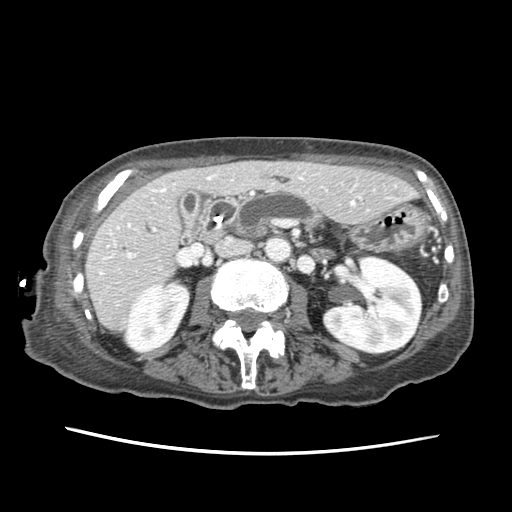

Computed tomography
{"pancreas": ["bbox=[237, 192, 322, 231]"]}